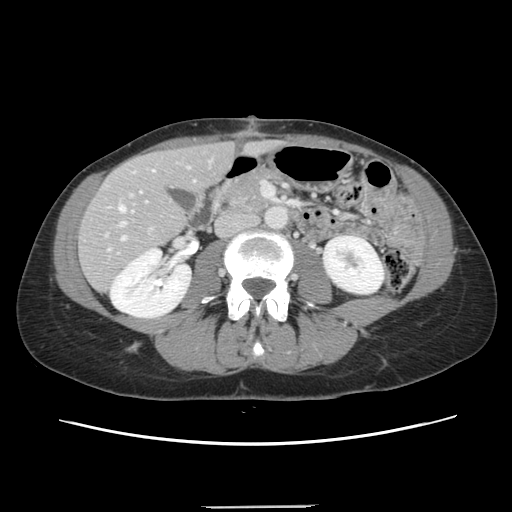 CT slice. Abdomen.

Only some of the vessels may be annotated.
Annotated regions:
• hepatic vessel: box=[121, 236, 125, 239]; box=[152, 169, 154, 171]; box=[129, 194, 132, 195]; box=[119, 204, 124, 211]; box=[107, 248, 110, 250]; box=[186, 166, 189, 167]; box=[119, 221, 125, 225]; box=[105, 233, 106, 235]